CT image.
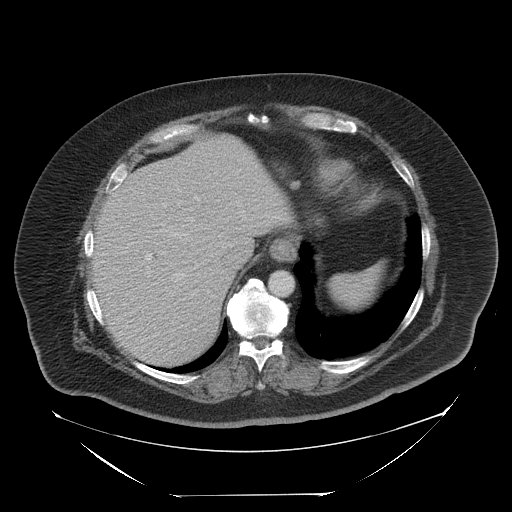 Spleen — bbox(329, 264, 385, 309).